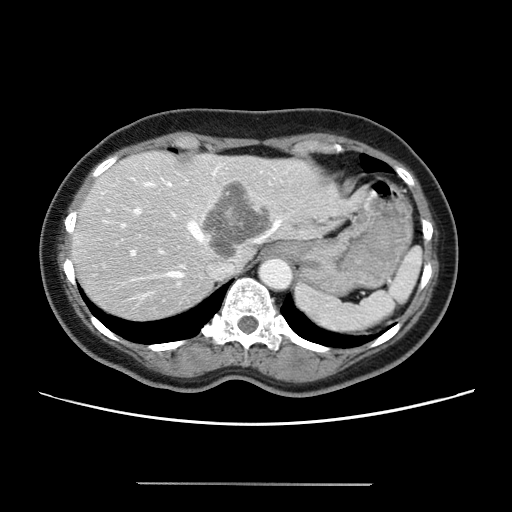
CT image; Liver
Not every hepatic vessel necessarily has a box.
liver tumor: [204, 184, 270, 257] | hepatic vessel: [131, 251, 134, 254], [170, 272, 181, 277], [273, 224, 276, 229], [122, 224, 123, 225], [135, 209, 139, 213], [264, 232, 270, 237], [146, 184, 150, 184], [188, 222, 202, 240]